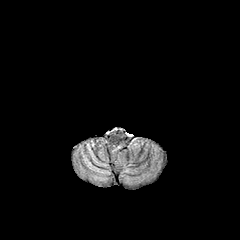
FLAIR MR image.
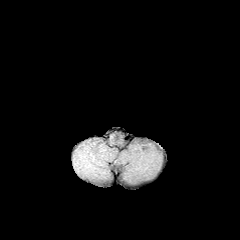
T1-weighted magnetic resonance of the same slice.
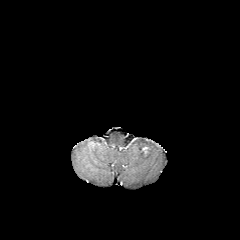
Same slice, post-contrast T1-weighted magnetic resonance.
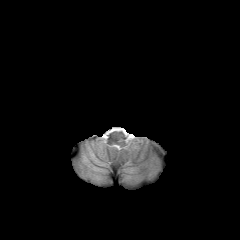
T2-weighted MR.
Segmented structures:
• edema: <bbox>81, 147, 109, 177</bbox>, <bbox>98, 142, 139, 177</bbox>